Slice 10 of 29. Medial temporal lobe. MR. 34x49.
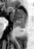
Posterior hippocampus — l=13, t=21, r=26, b=28.
Anterior hippocampus — l=7, t=6, r=26, b=20.